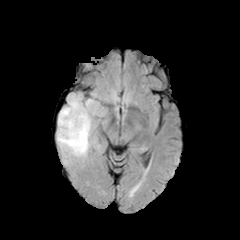
FLAIR MRI.
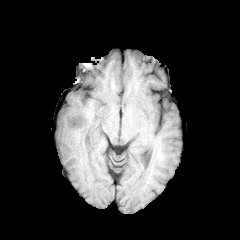
T1-weighted MRI.
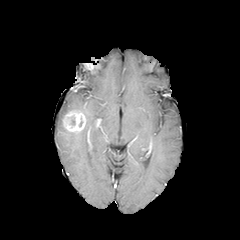
Post-contrast T1-weighted magnetic resonance of the same slice.
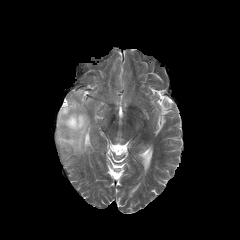
T2-weighted MRI of the same slice.
Brain
Edema: bounding box 56 92 107 167.
Enhancing tumor: bounding box 62 110 86 133.